CT. Abdomen.
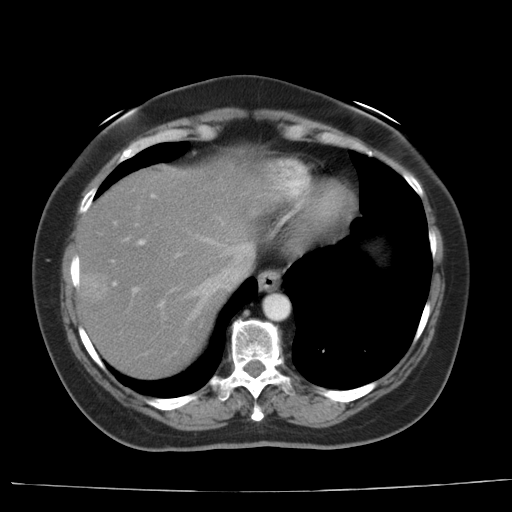 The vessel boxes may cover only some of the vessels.
hepatic_vessel:
  - (left=138, top=240, right=143, bottom=244)
  - (left=194, top=296, right=206, bottom=313)
  - (left=205, top=280, right=209, bottom=283)
  - (left=133, top=288, right=136, bottom=290)